Image size 512x512 | Slice 27/108 | CT slice 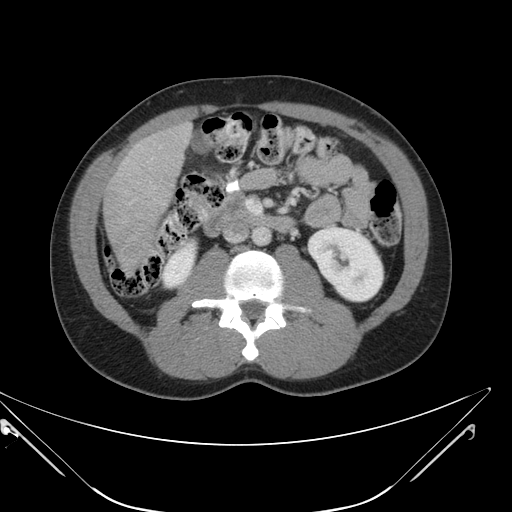

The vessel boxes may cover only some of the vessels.
liver_tumor:
  - (x1=115, y1=223, x2=154, y2=274)